CT image; Slice index 27; Liver

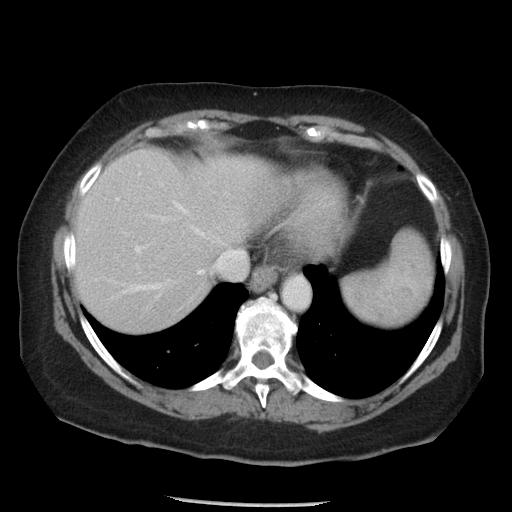 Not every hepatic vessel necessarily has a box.
Segmented structures:
- hepatic vessel: 213:249:247:279, 135:244:147:252, 191:226:203:235, 166:279:169:281, 174:202:187:212, 116:198:118:199, 122:283:162:292, 197:268:206:274, 148:214:167:220, 212:237:219:242, 156:293:160:297